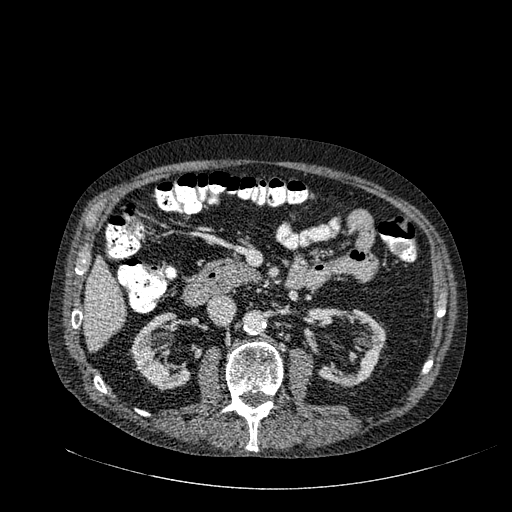 CT scan slice
Segmented structures:
* kidney: 318, 309, 385, 386; 130, 312, 190, 390
* liver: 85, 256, 125, 350